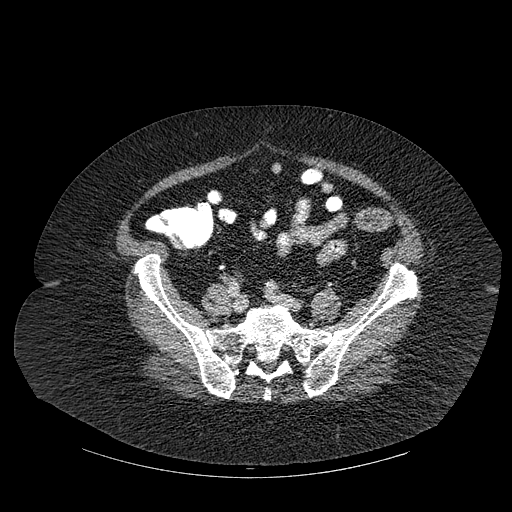
CT slice. 3 bone regions are bounded by left=134, top=254, right=417, bottom=398; left=246, top=361, right=290, bottom=381; left=264, top=388, right=270, bottom=399.